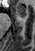
Magnetic resonance | Hippocampus
Anterior hippocampus = (16,6,26,16).